Slice index 59 | Image size 512x512 | CT scan slice 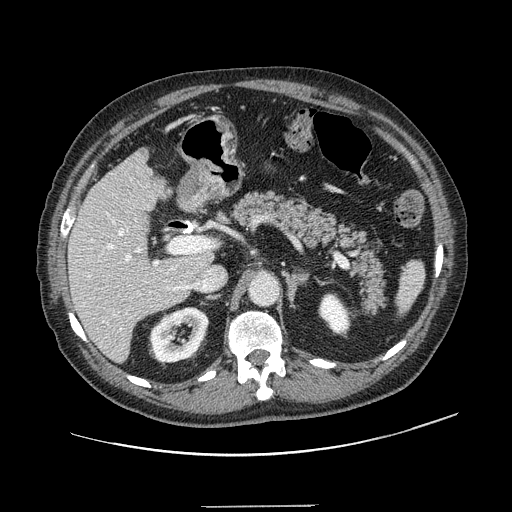 Findings:
• pancreas: rect(230, 190, 387, 316)